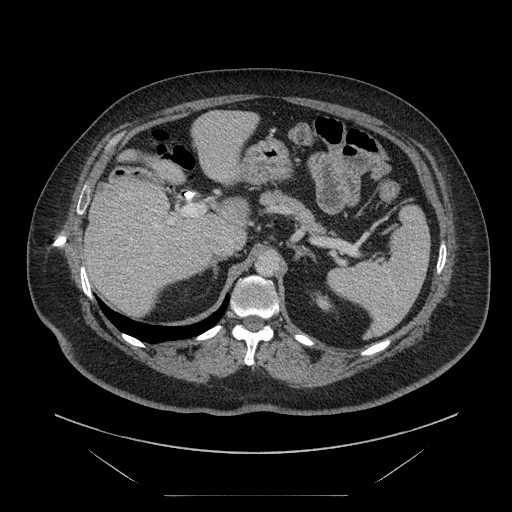

CT scan slice; 512x512; Liver
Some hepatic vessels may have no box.
2 hepatic vessel regions are bounded by 167 218 175 224, 181 201 205 217.